Slice 135/266 | CT scan slice 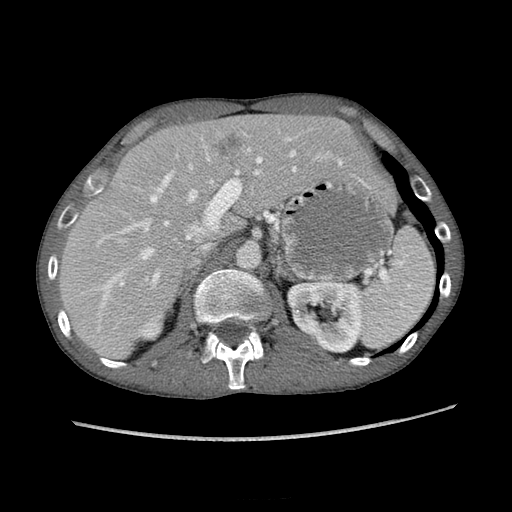
Kidney at x1=143, y1=319, x2=159, y2=337; x1=289, y1=283, x2=362, y2=351.
Liver lesion at x1=217, y1=135, x2=242, y2=159.
Liver at x1=57, y1=116, x2=375, y2=357.